Image size 512x512. Slice 59 of 605. CT scan slice.

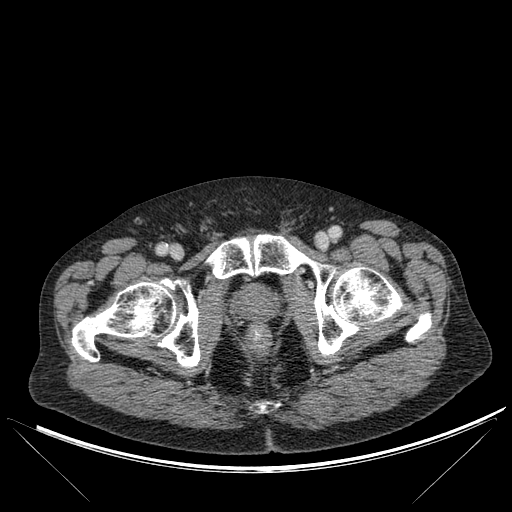 bone: [206,234,403,355], [406,312,431,341], [259,402,267,411], [72,279,200,367]